Field of view 434x434 mm. CT slice. 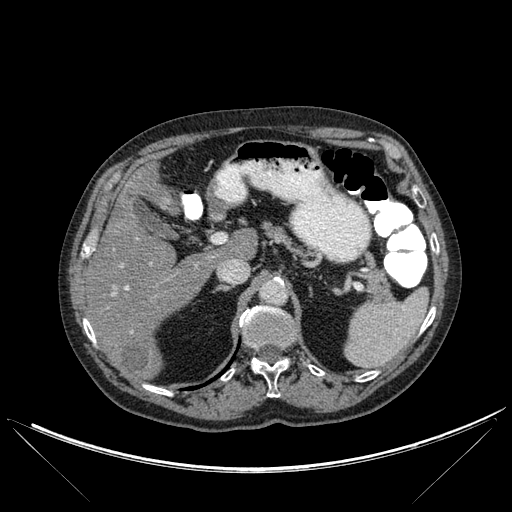

Findings:
* liver lesion: rect(121, 343, 147, 371)
* liver: rect(87, 164, 216, 379); rect(213, 229, 257, 263)
* bone: rect(239, 306, 295, 347); rect(83, 319, 95, 342); rect(430, 234, 439, 252); rect(420, 307, 435, 332); rect(251, 358, 288, 397); rect(221, 369, 234, 380); rect(356, 371, 378, 381); rect(143, 385, 172, 395); rect(308, 365, 324, 375)